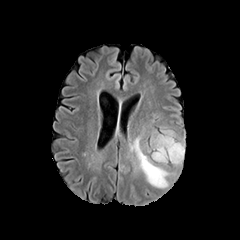
FLAIR magnetic resonance.
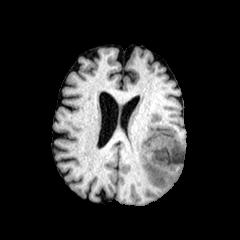
Same slice, T1-weighted MR image.
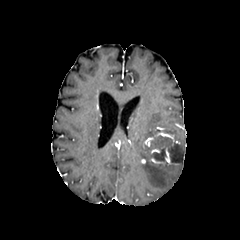
Post-contrast T1-weighted MR.
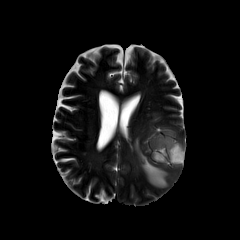
Same slice, T2-weighted MRI.
Head
3 edema regions appear at box(152, 134, 184, 163); box(135, 138, 167, 186); box(160, 129, 173, 136).